34x56 | MRI
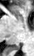
The posterior hippocampus is bounded by bbox=[12, 45, 19, 49].